Slice index 463. CT image. 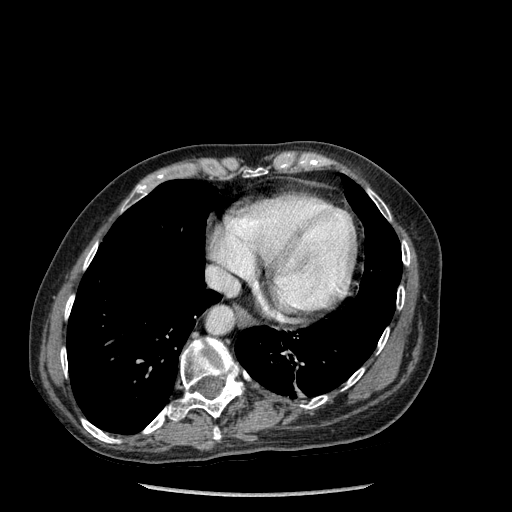 • bone: [143, 337, 243, 433], [300, 395, 327, 408], [396, 286, 404, 309], [64, 295, 74, 319], [377, 327, 389, 353], [121, 185, 146, 211], [367, 188, 391, 220], [244, 167, 267, 176], [60, 347, 67, 377], [402, 240, 410, 265], [213, 427, 220, 439], [81, 419, 120, 443], [83, 242, 97, 269], [342, 368, 364, 390]
• lung: [235, 175, 401, 398], [67, 179, 221, 434]